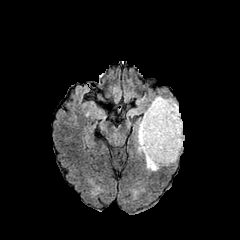
FLAIR MR image.
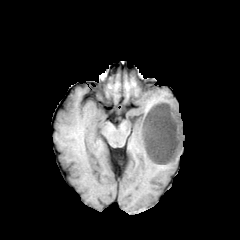
T1-weighted MRI.
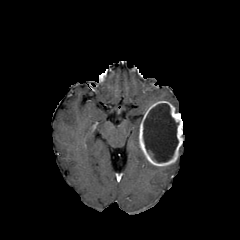
Same slice, post-contrast T1-weighted magnetic resonance.
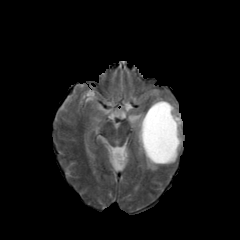
T2-weighted MR of the same slice.
Findings:
• enhancing tumor: 138:100:183:166
• non-enhancing tumor core: 143:103:178:162
• edema: 150:96:178:110, 133:116:159:171